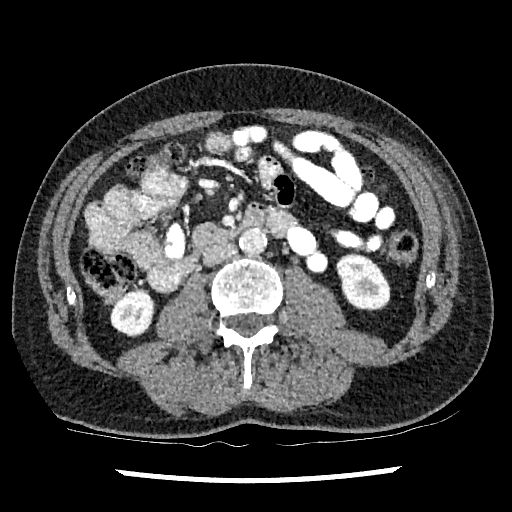 CT scan slice; Abdomen
Annotated regions:
* kidney: [x1=111, y1=292, x2=152, y2=334], [x1=337, y1=255, x2=388, y2=307]